Slice 495/816. Computed tomography. Image width 369 mm. 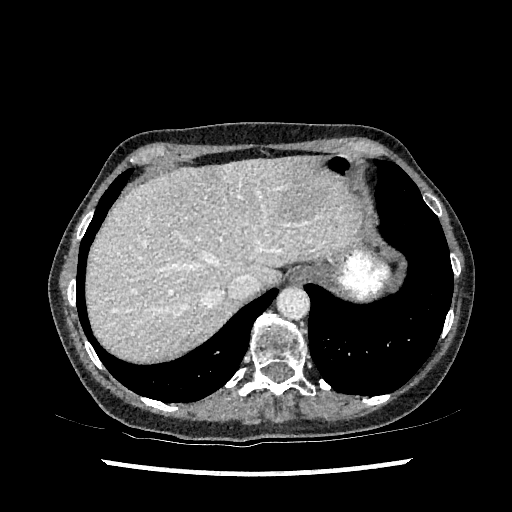

The liver is located at 86, 157, 361, 360. 2 hepatic lesion regions appear at 200, 166, 219, 181; 278, 157, 327, 222.